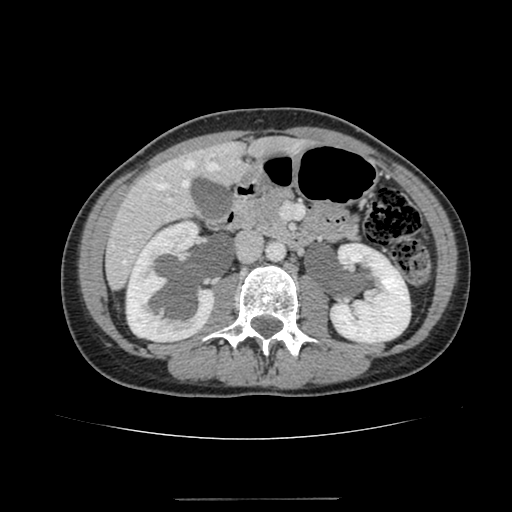
Liver. CT slice.
The liver is bounded by 106 134 312 289. 2 kidney regions are located at 127 222 213 341, 331 244 410 342.